FLAIR MR image.
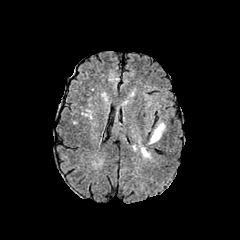
T1-weighted MRI.
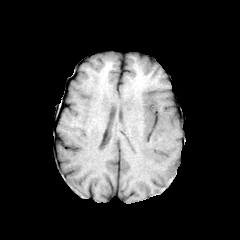
Post-contrast T1-weighted MRI.
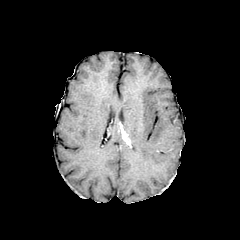
T2-weighted MR image.
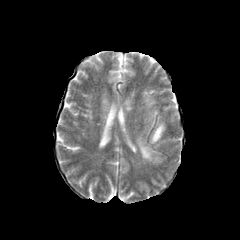
<segmentation>
  <edema>box=[131, 123, 165, 165]</edema>
</segmentation>